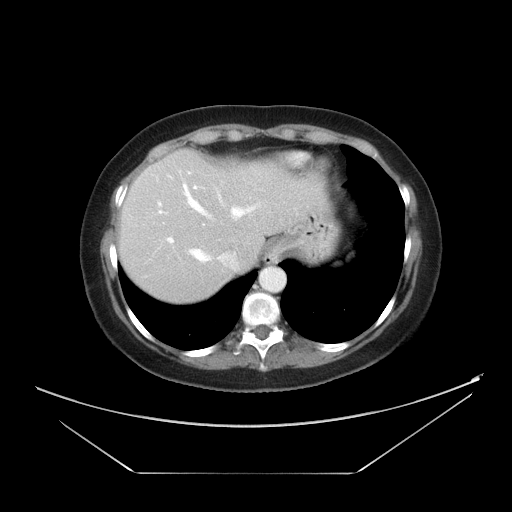

Abdomen; CT image
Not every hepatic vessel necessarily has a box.
{
  "hepatic_vessel": [
    "208, 214, 211, 216",
    "167, 237, 173, 242",
    "194, 186, 196, 188",
    "159, 210, 164, 213",
    "216, 252, 237, 268",
    "159, 202, 161, 206",
    "183, 184, 205, 213",
    "189, 249, 209, 261",
    "231, 207, 253, 217",
    "217, 191, 220, 201"
  ]
}